Field of view 372x372 mm; CT slice
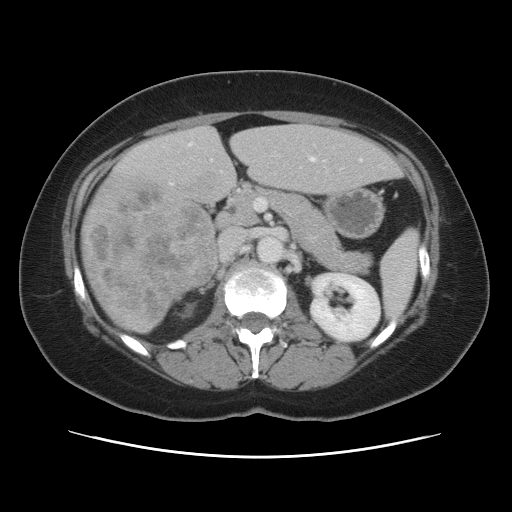
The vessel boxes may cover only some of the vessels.
Hepatic vessel at 310:157:314:161, 360:159:361:160, 254:198:266:209.
Liver tumor at 89:182:214:323.